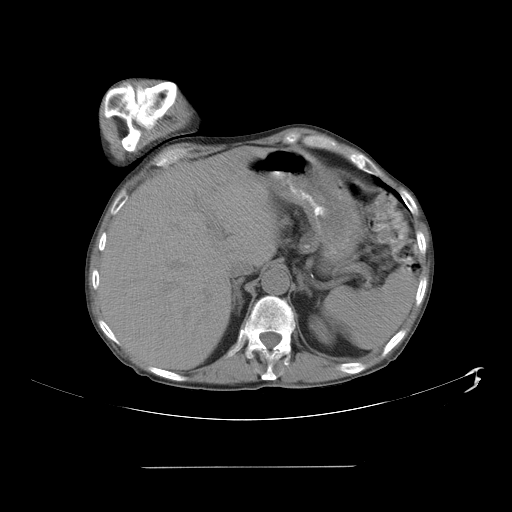 CT slice; 512x512 px

The spleen lies within <bbox>324, 269, 418, 348</bbox>.